512x512. CT image.

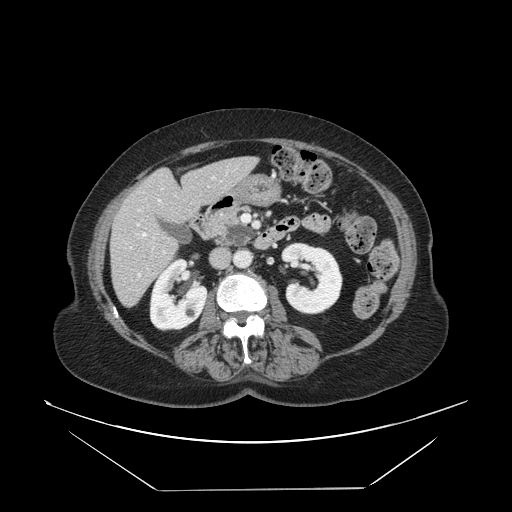
<segmentation>
  <pancreas>(205,203,256,248)</pancreas>
  <pancreatic_tumor>(224,224,253,245)</pancreatic_tumor>
</segmentation>